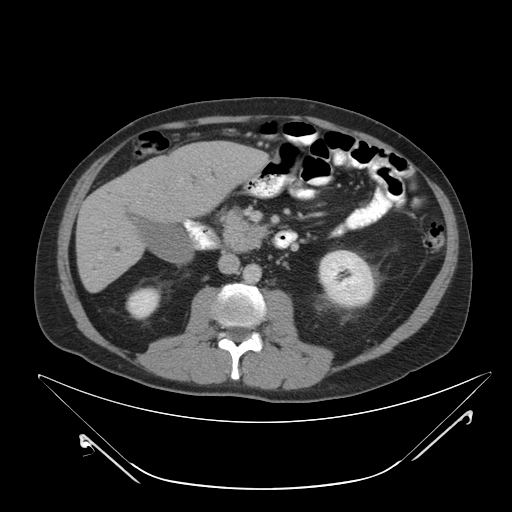
CT scan slice. Abdomen. Image size 512x512.

pancreas: 223:208:267:246, 226:245:251:252 | pancreatic tumor: 224:227:256:249